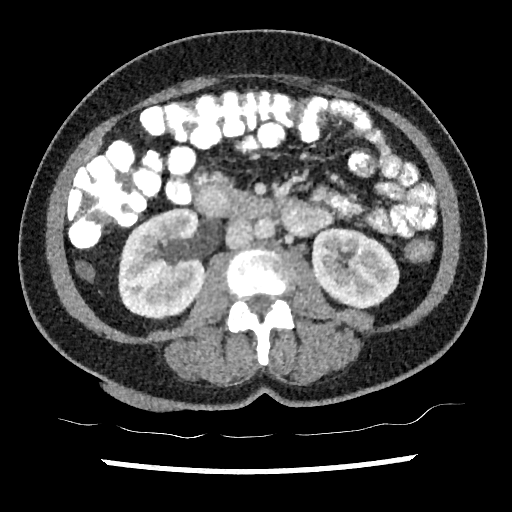
Liver | CT slice
The liver is located at (left=86, top=143, right=99, bottom=162). 2 kidney regions are located at (left=119, top=210, right=204, bottom=317), (left=313, top=229, right=398, bottom=307).